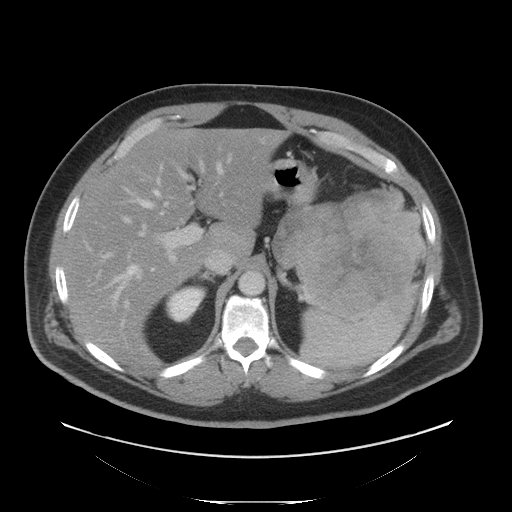

CT image.

Pancreatic tumor — [x1=274, y1=189, x2=424, y2=313].
Pancreas — [x1=340, y1=305, x2=376, y2=318], [x1=287, y1=262, x2=304, y2=282].